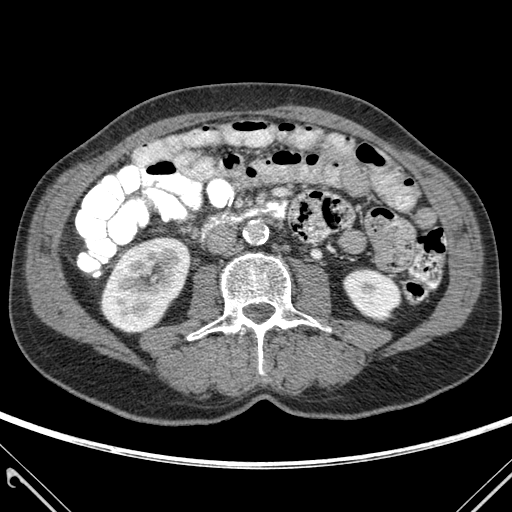

CT.

{
  "kidney": [
    "region(102, 238, 187, 331)",
    "region(345, 271, 399, 318)"
  ],
  "bone": [
    "region(187, 253, 322, 373)"
  ]
}